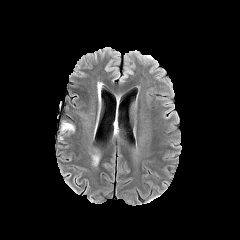
FLAIR MR image.
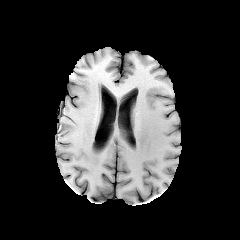
T1-weighted MR.
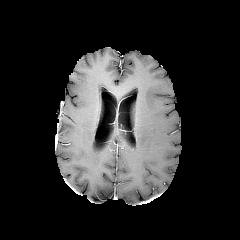
Same slice, post-contrast T1-weighted magnetic resonance.
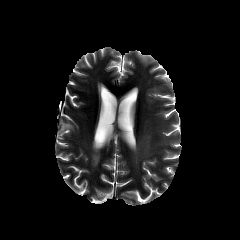
Same slice, T2-weighted MR.
Head. 240x240 px.
The edema is located at [60, 124, 69, 133].